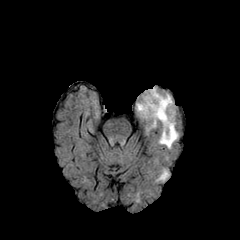
FLAIR MR.
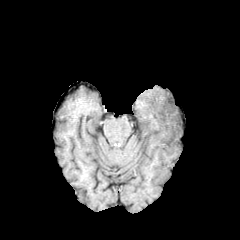
T1-weighted MR.
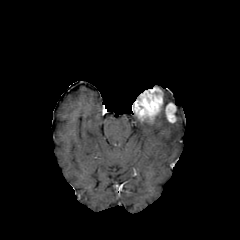
Post-contrast T1-weighted MR.
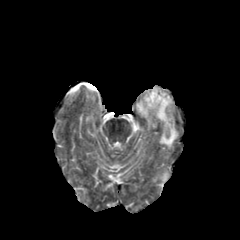
T2-weighted MRI of the same slice.
{"edema": ["region(158, 169, 167, 180)", "region(164, 93, 171, 105)", "region(152, 116, 178, 149)"], "enhancing_tumor": ["region(134, 87, 163, 122)", "region(164, 102, 175, 123)"]}